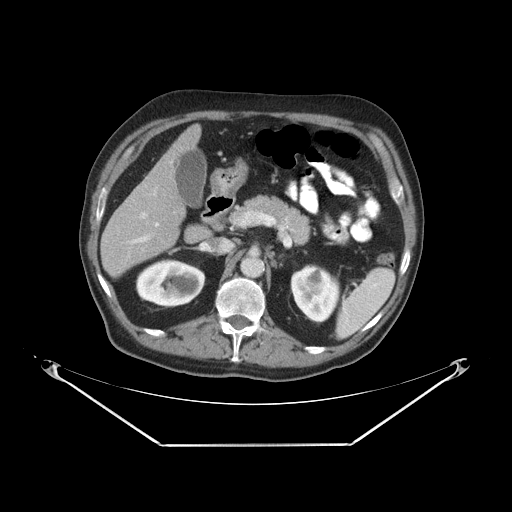
CT slice

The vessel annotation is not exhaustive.
6 hepatic vessel regions are located at rect(139, 211, 147, 217); rect(127, 235, 150, 243); rect(169, 161, 172, 164); rect(173, 211, 174, 213); rect(154, 222, 159, 226); rect(148, 186, 157, 196).